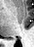

MRI. 34x47.
{"posterior_hippocampus": ["rect(8, 39, 16, 39)"]}